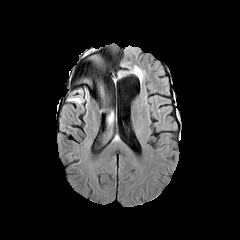
FLAIR magnetic resonance.
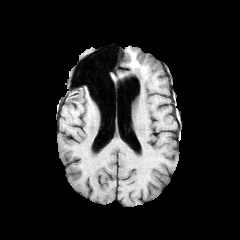
Same slice, T1-weighted magnetic resonance.
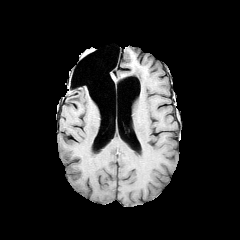
Same slice, post-contrast T1-weighted magnetic resonance.
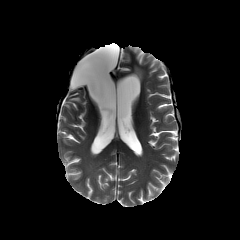
T2-weighted MR image of the same slice.
240x240 px
• edema: 70, 91, 84, 103; 98, 80, 109, 109; 105, 106, 113, 123